Slice 24/536. Field of view 700 mm wide, 3.27 mm slice spacing. Computed tomography. 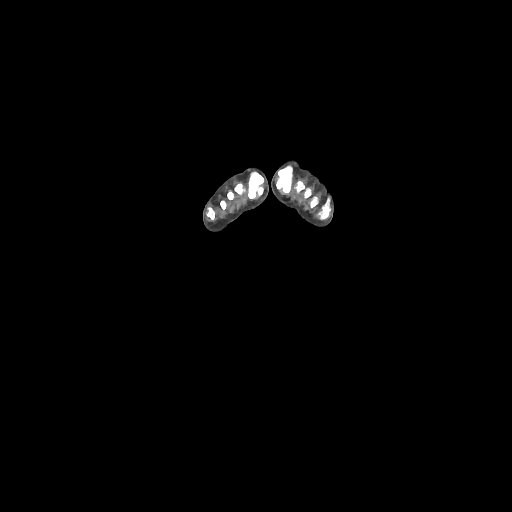 Bone — (x1=247, y1=172, x2=263, y2=198), (x1=220, y1=183, x2=245, y2=209), (x1=276, y1=166, x2=292, y2=192), (x1=319, y1=198, x2=330, y2=218), (x1=295, y1=181, x2=317, y2=207), (x1=207, y1=207, x2=214, y2=219).